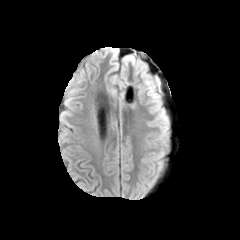
FLAIR MRI.
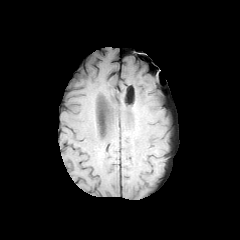
T1-weighted MR image of the same slice.
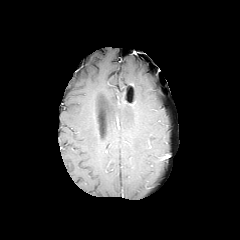
Post-contrast T1-weighted magnetic resonance.
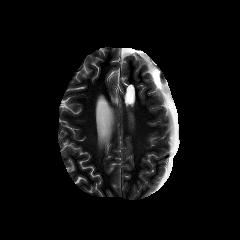
T2-weighted MR image.
240x240 px; Head
Segmented structures:
* edema: <bbox>142, 71, 162, 111</bbox>, <bbox>155, 110, 168, 135</bbox>